Slice index 70, CT slice
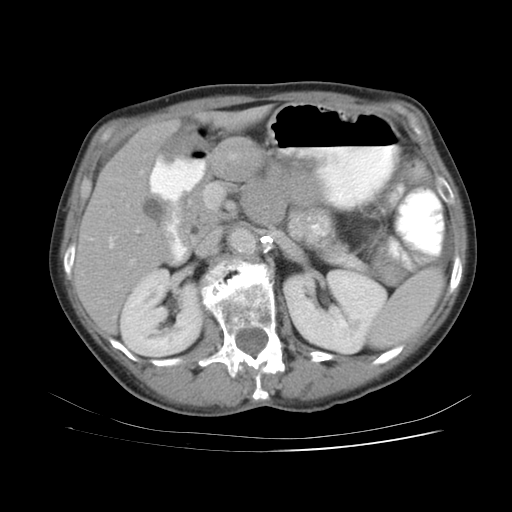

The spleen appears at bbox=[369, 269, 442, 345].